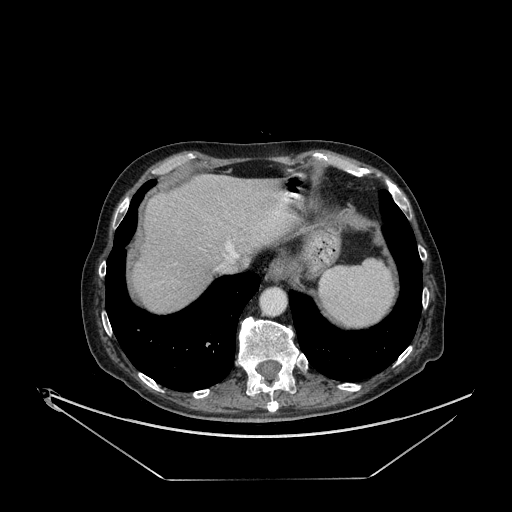
CT image
The liver is at [133, 176, 291, 312].